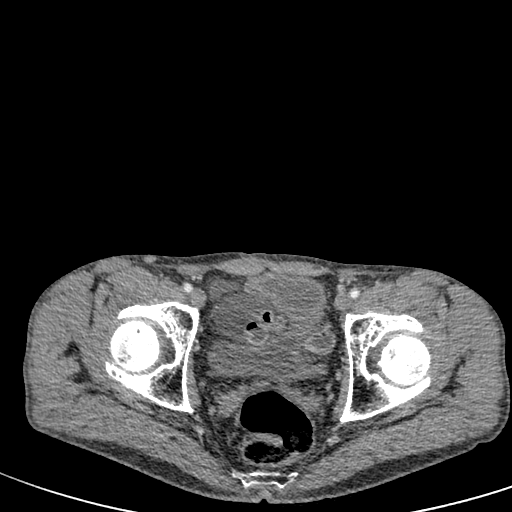

CT slice

urinary bladder: 208:273:325:390